Head | Field of view 240x240 mm
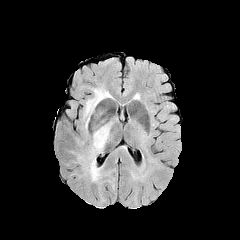
FLAIR MRI.
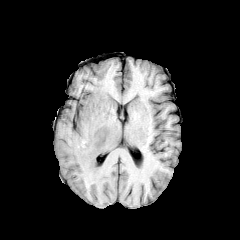
T1-weighted magnetic resonance of the same slice.
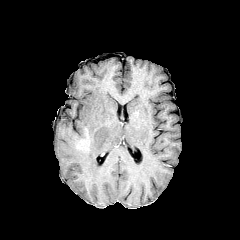
Post-contrast T1-weighted MR image.
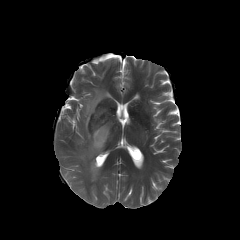
T2-weighted MR image of the same slice.
Findings:
- edema: (x1=78, y1=122, x2=112, y2=182), (x1=82, y1=85, x2=113, y2=130)